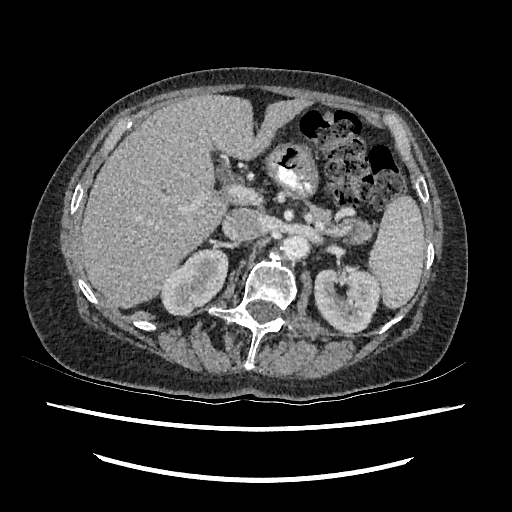 CT image; Image size 512x512; Liver
The liver is bounded by rect(83, 95, 312, 306). 2 kidney regions are located at rect(315, 268, 381, 332); rect(161, 249, 227, 314).